512x512 px | CT | Slice index 516

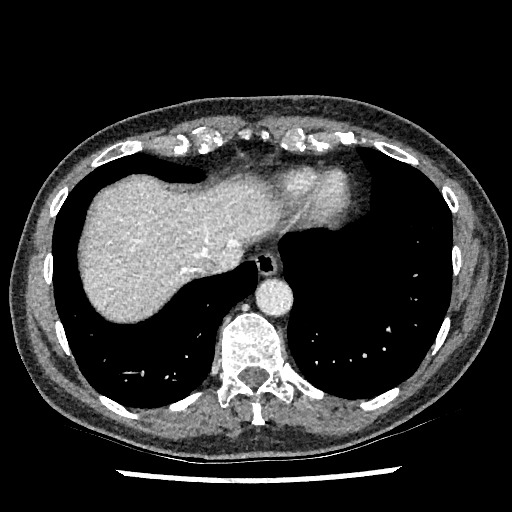 - liver: 79 174 282 323